Field of view 240 mm wide, 1.00 mm slice spacing | Brain | Slice index 39 | Image size 240x240
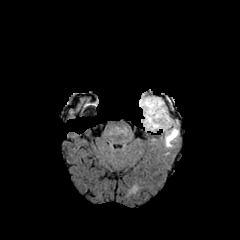
FLAIR MRI.
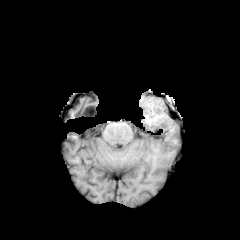
T1-weighted magnetic resonance of the same slice.
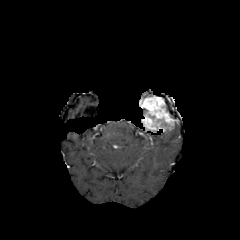
Post-contrast T1-weighted MRI.
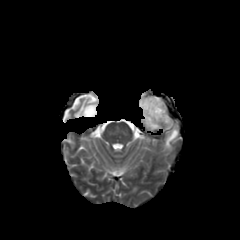
Same slice, T2-weighted magnetic resonance.
Annotated regions:
• edema: 164, 126, 178, 147
• enhancing tumor: 139, 95, 174, 131